Medial temporal lobe. MR image.
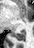

posterior hippocampus: 12, 32, 24, 40